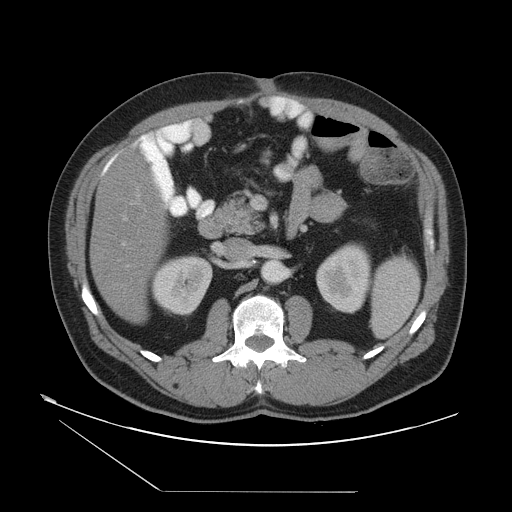
Abdomen, CT scan slice

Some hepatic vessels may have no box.
<segmentation>
  <hepatic_vessel>(left=121, top=242, right=124, bottom=245), (left=125, top=266, right=127, bottom=268), (left=130, top=202, right=132, bottom=204), (left=162, top=206, right=163, bottom=208), (left=122, top=216, right=125, bottom=220)</hepatic_vessel>
</segmentation>